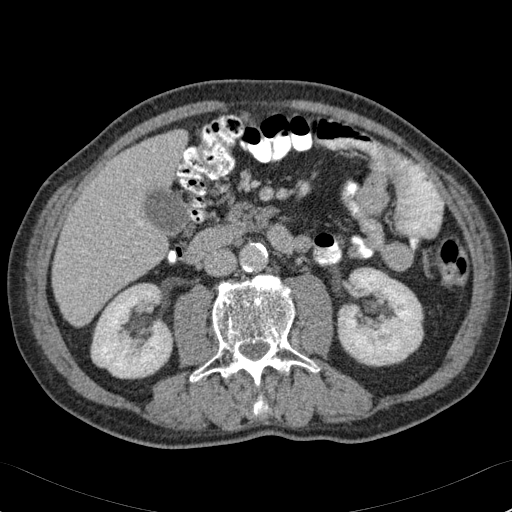
Abdomen | CT

Kidney = <box>338,268,422,365</box>, <box>92,284,171,377</box>.
Liver = <box>53,130,186,325</box>.